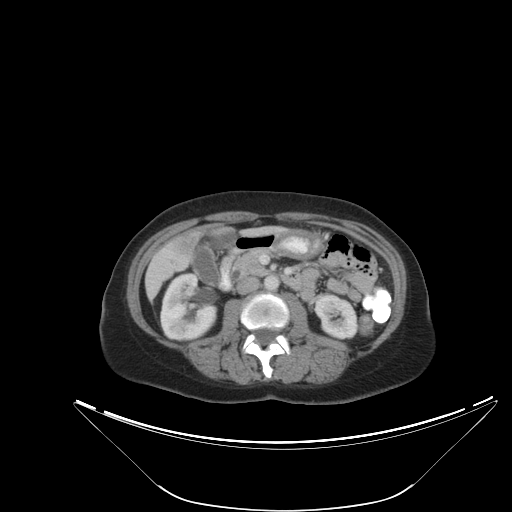
CT scan slice. Image size 512x512. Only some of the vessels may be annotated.
Liver tumor: bounding box (180,235,198,255).